CT
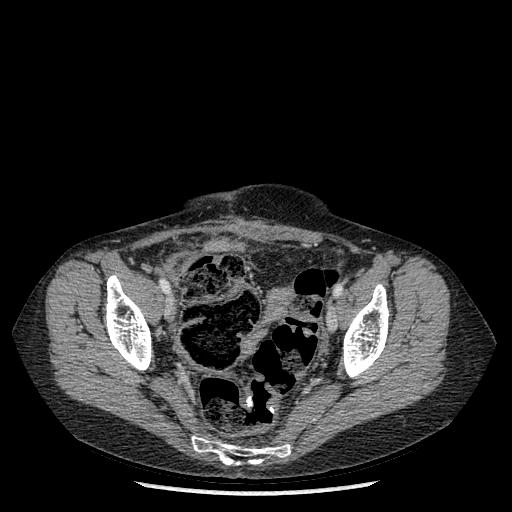
Bone: [343,284,389,378], [105,275,151,370], [191,436,290,465].